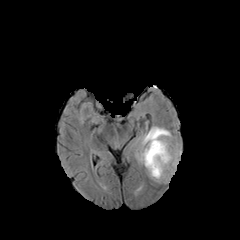
FLAIR MR.
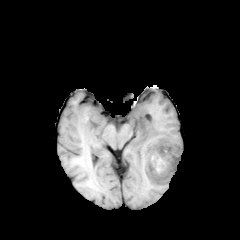
T1-weighted MRI of the same slice.
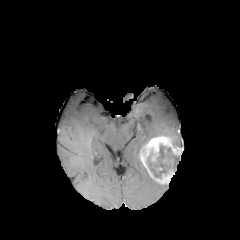
Post-contrast T1-weighted MR of the same slice.
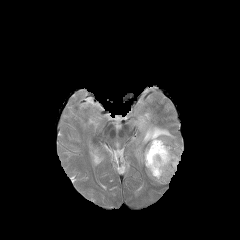
T2-weighted MR image of the same slice.
The edema is located at [129, 121, 181, 165]. The non-enhancing tumor core lies within [146, 144, 180, 179]. The enhancing tumor is located at [140, 136, 182, 184].